Medial temporal lobe, Field of view 36 mm wide, 1.00 mm slice spacing, Slice 19 of 43, MRI slice

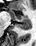
- anterior hippocampus: region(9, 10, 30, 21)
- posterior hippocampus: region(17, 22, 30, 29)